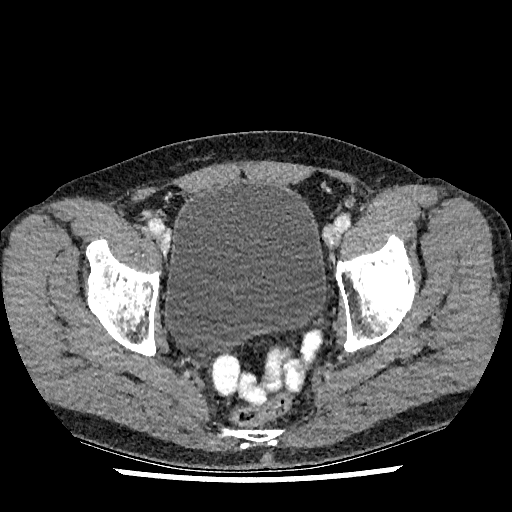 Pelvis, 512x512 px, Computed tomography
Urinary bladder: bounding box left=165, top=181, right=326, bottom=355.